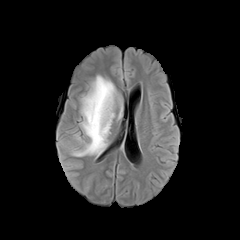
FLAIR MR.
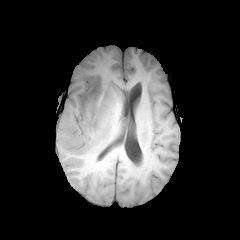
T1-weighted MRI.
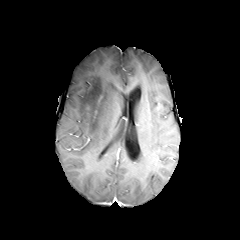
Same slice, post-contrast T1-weighted magnetic resonance.
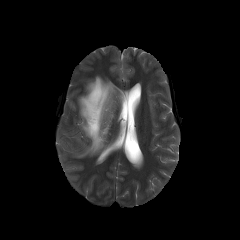
T2-weighted MRI of the same slice.
240x240; Brain
edema:
  - <box>72,75,116,156</box>